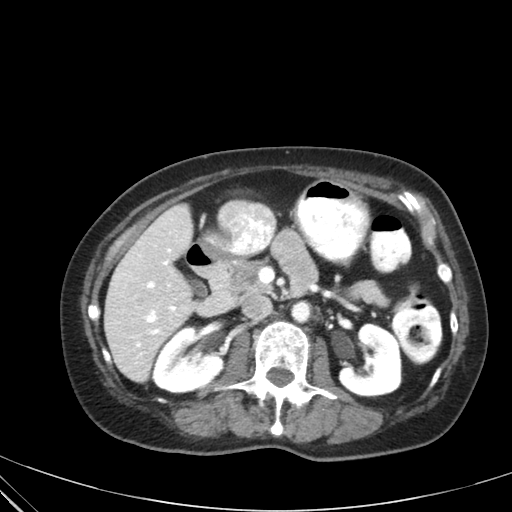 CT scan slice; Abdomen
pancreatic_tumor:
  - <bbox>247, 273, 257, 285</bbox>
pancreas:
  - <bbox>230, 258, 268, 295</bbox>